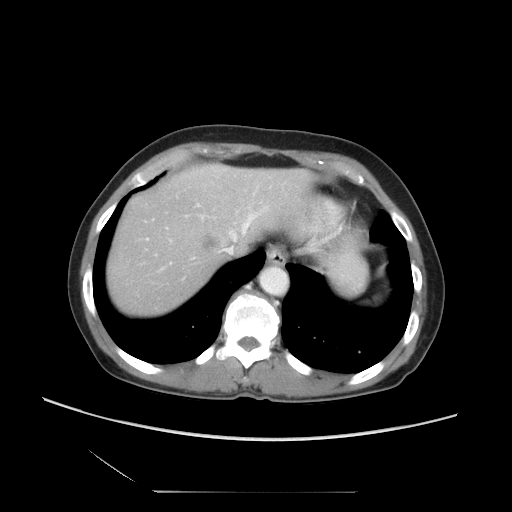
Abdomen; CT slice

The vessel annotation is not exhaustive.
hepatic_vessel:
  - x1=240, y1=206, x2=266, y2=232
  - x1=228, y1=230, x2=236, y2=239
liver_tumor:
  - x1=206, y1=236, x2=219, y2=248